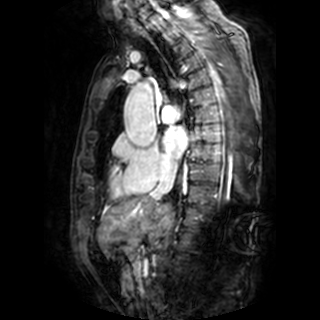

Magnetic resonance
• left atrium: [162, 127, 187, 158]